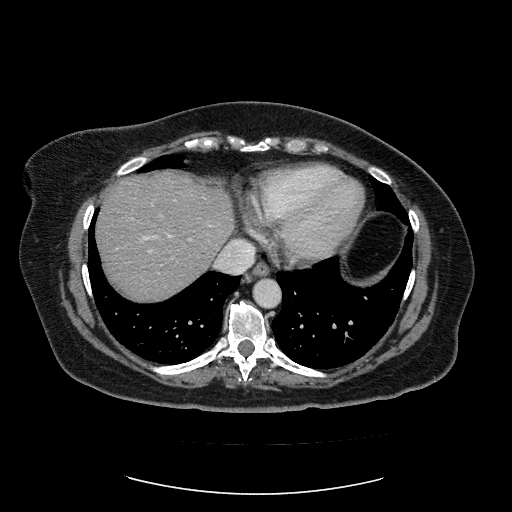

CT scan slice
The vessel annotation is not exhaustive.
- hepatic vessel: (x1=167, y1=234, x2=171, y2=237), (x1=189, y1=238, x2=190, y2=240), (x1=151, y1=202, x2=153, y2=205), (x1=148, y1=250, x2=152, y2=252), (x1=131, y1=218, x2=133, y2=219), (x1=160, y1=215, x2=163, y2=216), (x1=141, y1=235, x2=156, y2=239)